MRI slice | Cardiac
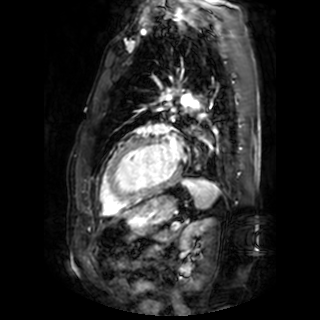
Annotated regions:
- left atrium: 168, 141, 182, 161